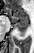

MRI
Posterior hippocampus at (15, 23, 28, 36).
Anterior hippocampus at (5, 8, 28, 22).